Slice 94/171, Image size 512x512, CT slice 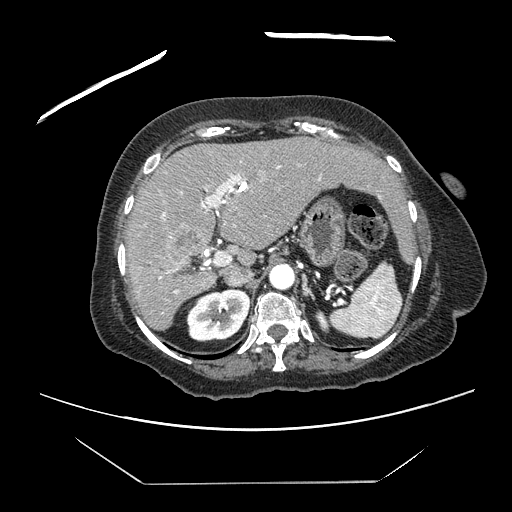 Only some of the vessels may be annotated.
{"hepatic_vessel": ["x1=214 y1=252 x2=230 y2=264", "x1=180 y1=192 x2=181 y2=193", "x1=201 y1=174 x2=243 y2=207", "x1=168 y1=270 x2=174 y2=271", "x1=162 y1=214 x2=164 y2=216"], "liver_tumor": ["x1=170 y1=227 x2=200 y2=260"]}